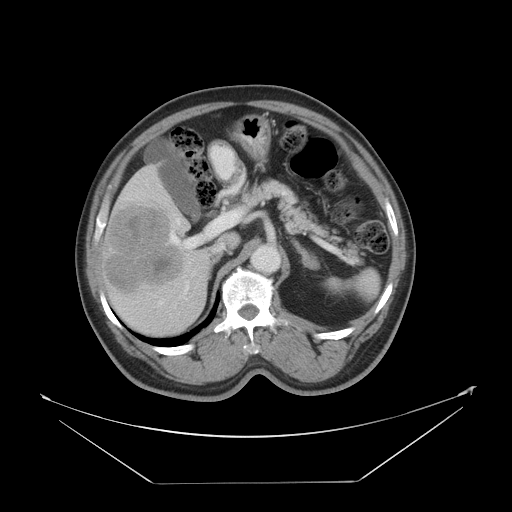

CT image. Liver.
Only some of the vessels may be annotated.
Liver tumor: box(105, 207, 181, 294).
Hepatic vessel: box(170, 225, 219, 248); box(174, 303, 175, 306); box(158, 300, 163, 304); box(181, 264, 188, 299); box(175, 218, 180, 224).